CT scan slice; Slice 43 of 55; Abdomen 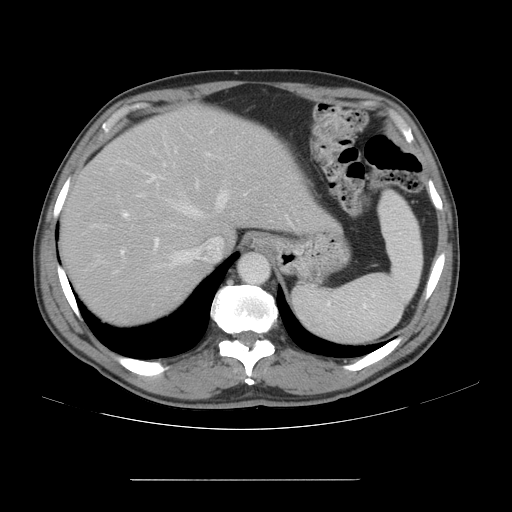
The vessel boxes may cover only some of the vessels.
Liver tumor = 80, 211, 96, 221.
Hepatic vessel = 166, 249, 195, 267; 206, 152, 216, 156; 120, 249, 124, 253; 123, 212, 128, 217; 174, 204, 202, 216; 154, 238, 158, 249; 137, 194, 143, 196; 174, 148, 176, 152; 163, 163, 164, 165; 147, 174, 162, 182; 216, 190, 227, 211; 196, 181, 198, 187.